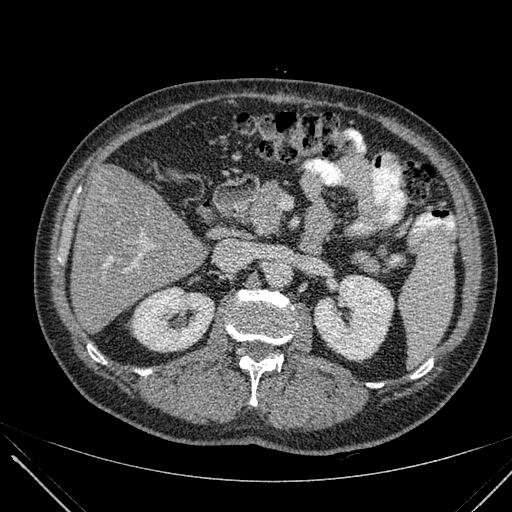

Liver | CT image
kidney:
  - left=315, top=275, right=393, bottom=359
  - left=133, top=288, right=213, bottom=351
liver:
  - left=71, top=164, right=206, bottom=332